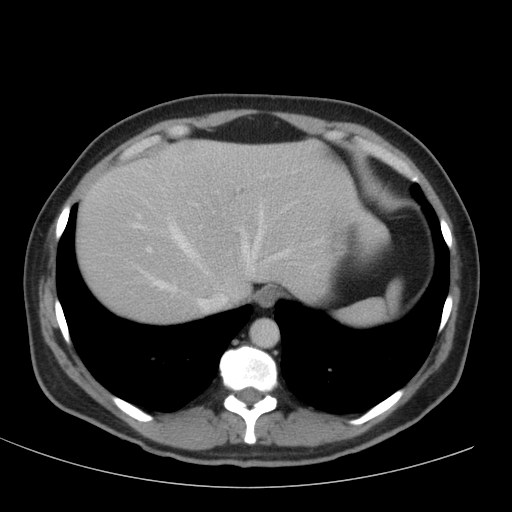 Computed tomography

The liver is located at (x1=77, y1=140, x2=384, y2=321).